Slice 49/173. CT.

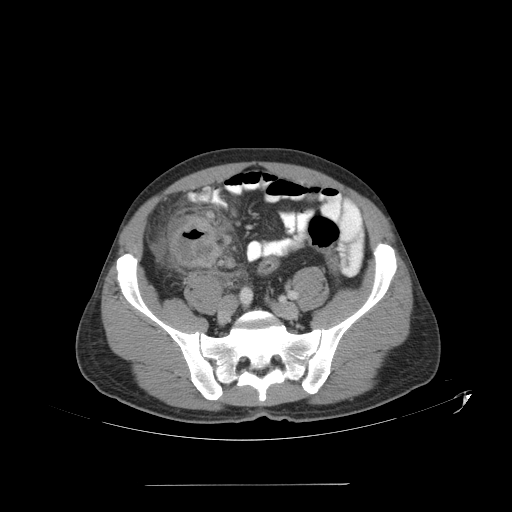
Colon tumor: (170, 217, 219, 267).